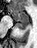 MR image; Hippocampus
Posterior hippocampus at [16, 23, 28, 29].
Anterior hippocampus at [8, 9, 28, 22].